CT slice. Field of view 428x428 mm. 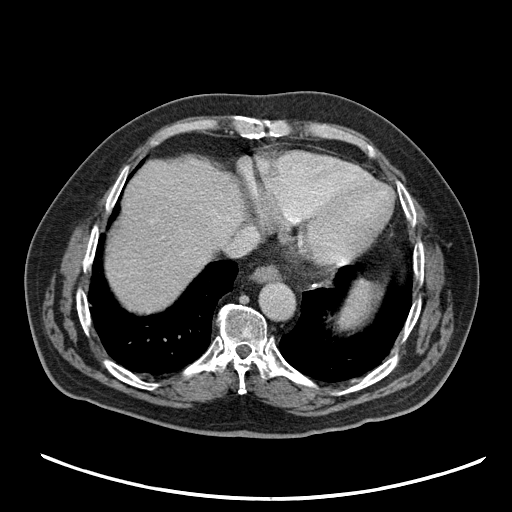

<segmentation>
  <spleen><box>338,283,382,329</box></spleen>
</segmentation>